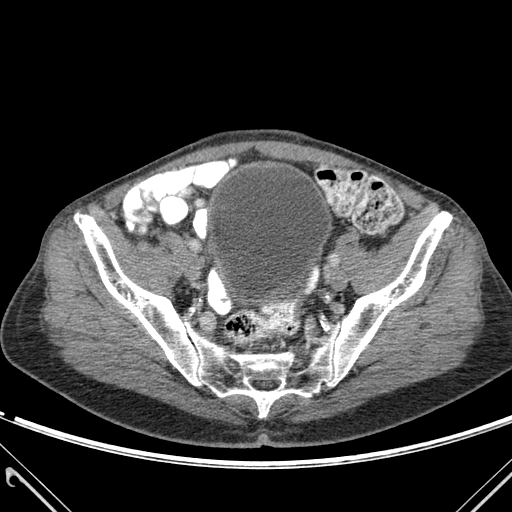
Pelvis. CT image.
Urinary bladder: bounding box rect(211, 168, 329, 299).
Bone: bounding box rect(74, 211, 451, 417).